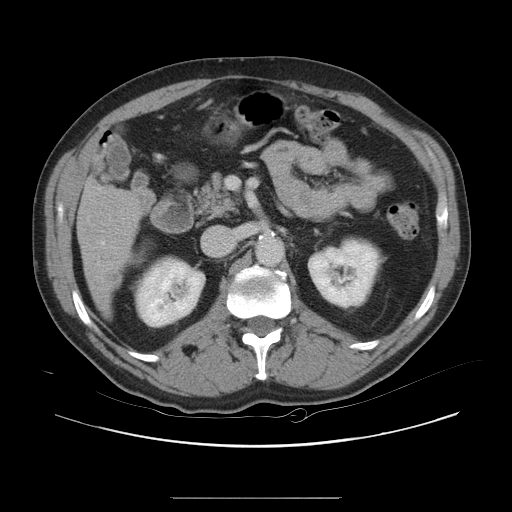
CT image

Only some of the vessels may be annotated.
The hepatic vessel lies within (101,241,104,247). The liver tumor is located at (105,269,119,283).